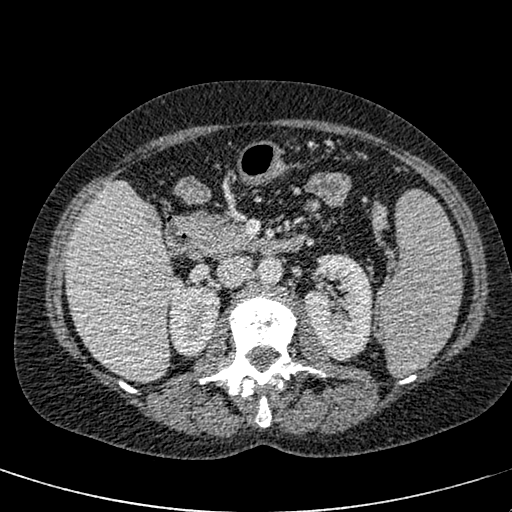

Computed tomography

Findings:
• liver lesion: 136:204:158:229
• kidney: 169:286:219:352, 305:255:371:360
• liver: 63:182:173:383